CT.

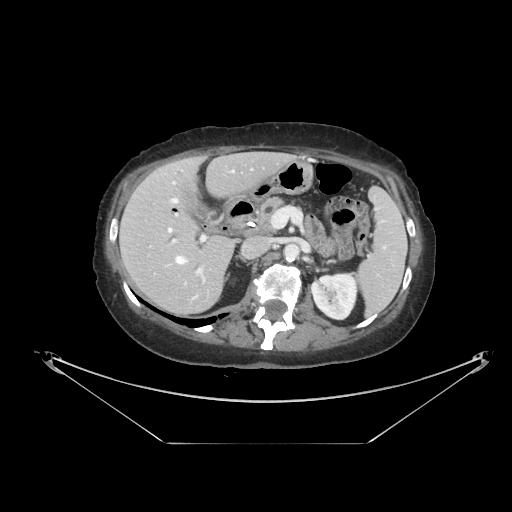
The pancreas appears at <bbox>260, 198, 284, 231</bbox>.